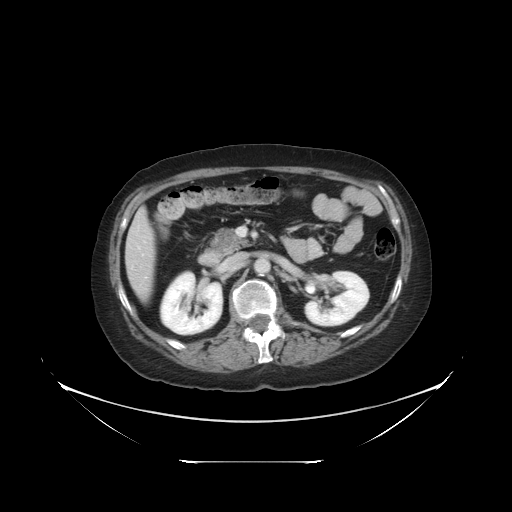
CT slice
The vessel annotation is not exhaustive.
<segmentation>
  <hepatic_vessel>left=226, top=256, right=239, bottom=269</hepatic_vessel>
</segmentation>